512x512; Abdomen; CT scan slice

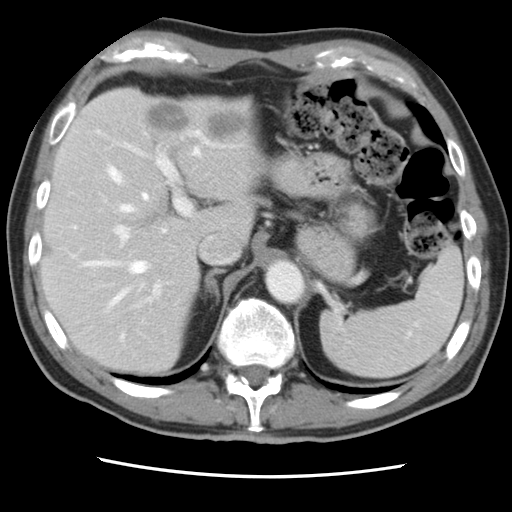 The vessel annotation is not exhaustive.
Liver tumor: [149, 104, 189, 130], [207, 109, 248, 138].
Top 15 of 20 hepatic vessel regions: [143, 193, 148, 198], [176, 197, 191, 214], [127, 145, 142, 153], [83, 261, 113, 265], [130, 261, 147, 272], [121, 205, 132, 210], [110, 293, 122, 305], [192, 148, 199, 155], [109, 167, 121, 181], [156, 154, 175, 180], [162, 228, 166, 232], [193, 130, 209, 143], [116, 226, 129, 245], [121, 334, 124, 339], [153, 283, 160, 295].